Abdomen, Computed tomography, Image size 512x512, Slice 324/519

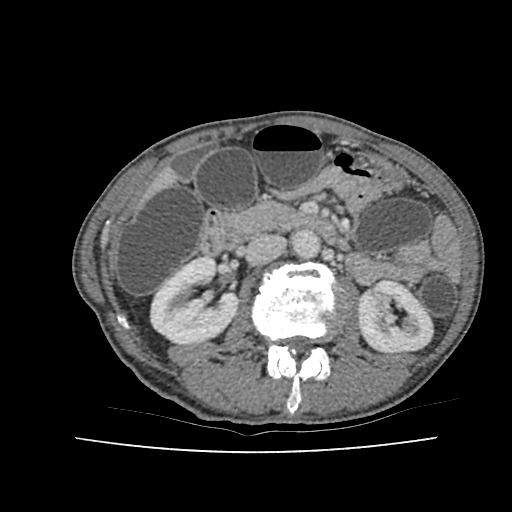 2 kidney regions are located at bbox(151, 257, 237, 343); bbox(359, 281, 432, 351). The liver lies within bbox(154, 177, 170, 189).